FLAIR MR image.
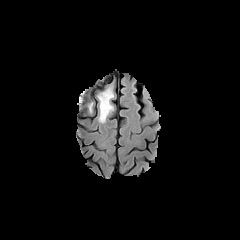
T1-weighted MR.
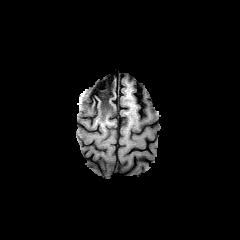
Post-contrast T1-weighted magnetic resonance.
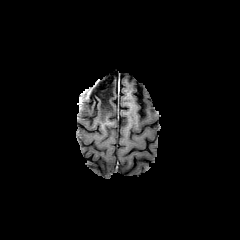
T2-weighted magnetic resonance.
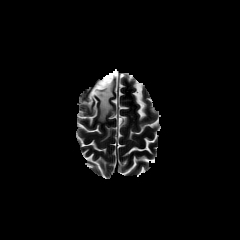
2 non-enhancing tumor core regions are bounded by 82:98:93:107, 96:84:113:111. The edema is bounded by 94:87:114:121.